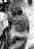 Magnetic resonance. Hippocampus.
<segmentation>
  <posterior_hippocampus>l=13, t=24, r=27, b=32</posterior_hippocampus>
  <anterior_hippocampus>l=8, t=10, r=27, b=23</anterior_hippocampus>
</segmentation>